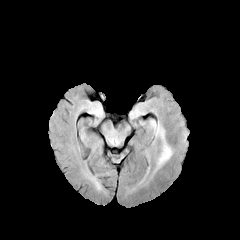
FLAIR MR.
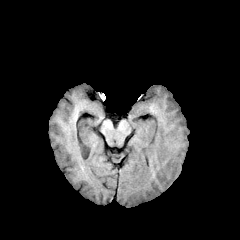
T1-weighted magnetic resonance.
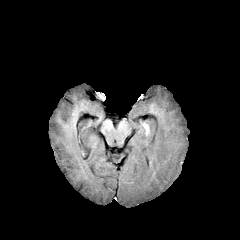
Post-contrast T1-weighted magnetic resonance.
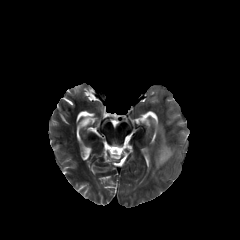
T2-weighted MRI.
Head
Edema — x1=149 y1=119 x2=172 y2=166.